Slice index 339; CT

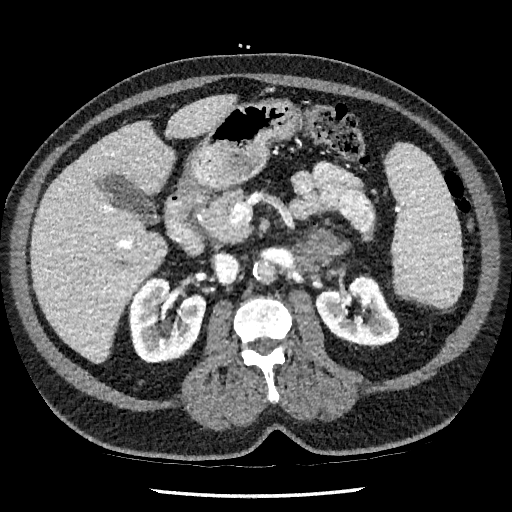 Liver: 166,94,235,137; 31,122,173,362.
Kidney: 130,279,205,361; 316,277,398,344.
Liver lesion: 118,261,129,269.